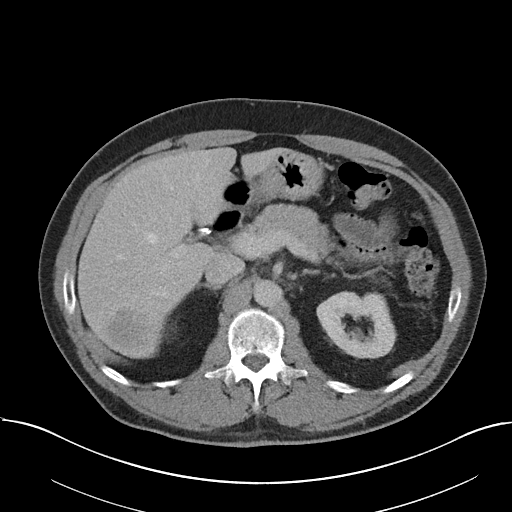

CT, Liver
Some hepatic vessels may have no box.
hepatic_vessel:
  - (145,233,157,243)
  - (150,291,167,296)
  - (178,262,180,264)
  - (199,205,206,208)
  - (196,174,199,181)
  - (117,254,122,259)
  - (170,187,172,188)
  - (172,244,191,253)
liver_tumor:
  - (104,307,154,347)